Slice 85 of 155. Head.
FLAIR MR.
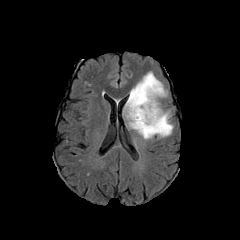
T1-weighted MR image.
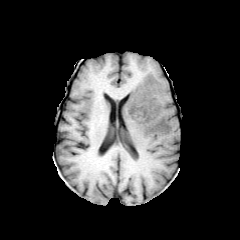
Post-contrast T1-weighted MRI.
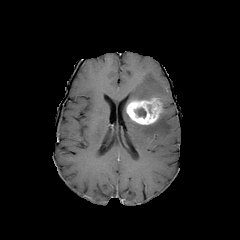
T2-weighted MR.
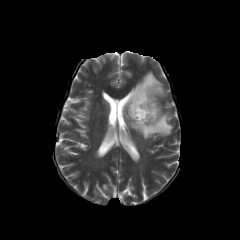
Enhancing tumor: bounding box [125,96,162,124].
Edema: bounding box [130,71,167,99], [123,107,173,139].
Non-enhancing tumor core: bounding box [137,108,146,116].